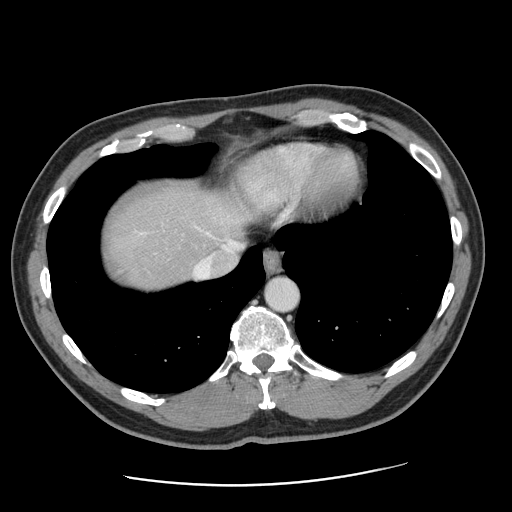
Abdomen, CT
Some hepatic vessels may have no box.
<segmentation>
  <hepatic_vessel><box>194,239,244,278</box>, <box>203,244,212,247</box></hepatic_vessel>
</segmentation>